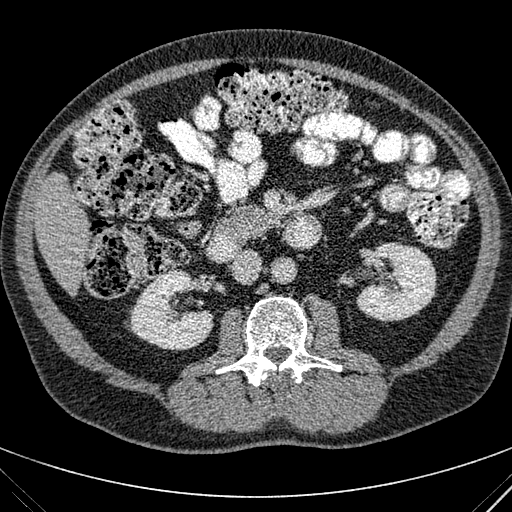
Abdomen; Image size 512x512; Computed tomography

2 kidney regions are bounded by [x1=131, y1=270, x2=212, y2=349], [x1=357, y1=243, x2=435, y2=320]. The liver is at [x1=35, y1=173, x2=88, y2=294].